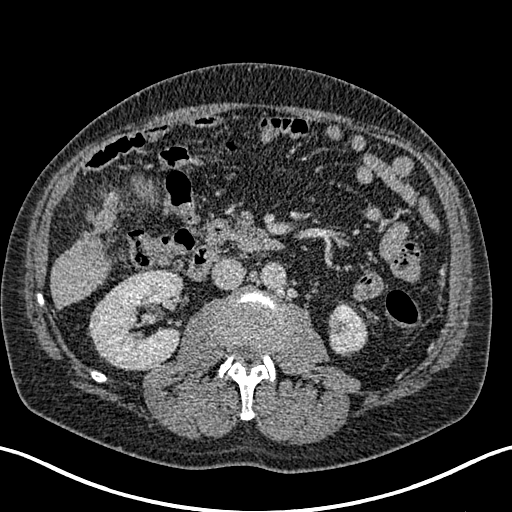

CT slice; Liver; 512x512
{
  "kidney": [
    "box=[330, 305, 365, 352]",
    "box=[90, 271, 181, 369]"
  ],
  "liver": [
    "box=[49, 231, 110, 308]",
    "box=[85, 194, 117, 231]"
  ],
  "hepatic_lesion": [
    "box=[83, 221, 109, 260]"
  ]
}